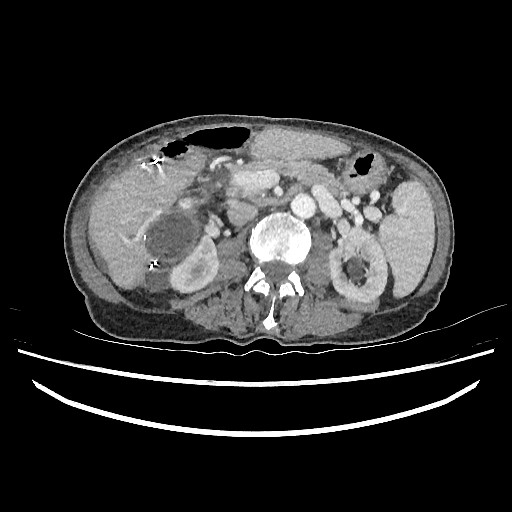
CT.
Focal liver lesion: bbox=[93, 248, 106, 268]; bbox=[143, 211, 197, 291].
Kidney: bbox=[329, 228, 387, 302]; bbox=[170, 222, 219, 292].
Liver: bbox=[252, 128, 349, 158]; bbox=[89, 153, 204, 288].